512x512. Slice 46/99. CT.

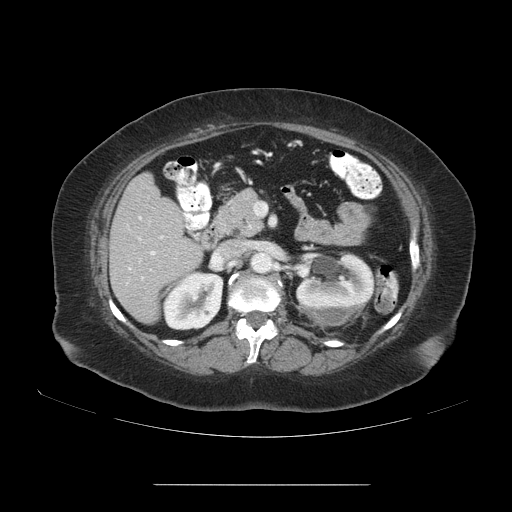 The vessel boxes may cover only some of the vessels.
Hepatic vessel: 138:217:140:219, 150:251:153:254.